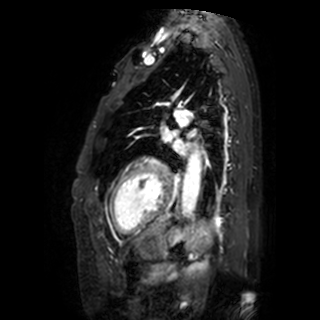 MRI slice
2 left atrium regions are bounded by (x1=163, y1=130, x2=170, y2=141), (x1=173, y1=140, x2=186, y2=154).